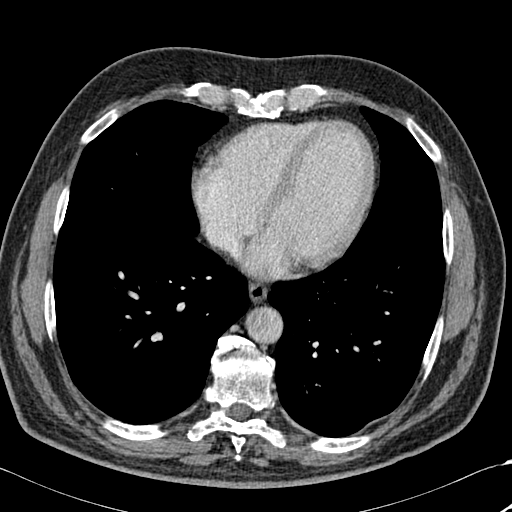 CT image
bone: <bbox>226, 85, 324, 118</bbox>, <bbox>44, 283, 55, 334</bbox>, <bbox>443, 211, 453, 261</bbox>, <bbox>188, 335, 284, 452</bbox>, <bbox>54, 189, 68, 231</bbox>, <bbox>179, 83, 212, 91</bbox>, <bbox>407, 119, 439, 161</bbox>, <bbox>104, 420, 164, 440</bbox>, <bbox>82, 110, 117, 142</bbox>, <bbox>311, 437, 368, 452</bbox>, <bbox>423, 320, 442, 372</bbox>, <bbox>180, 93, 200, 96</bbox> | lung: <bbox>53, 100, 249, 424</bbox>, <bbox>267, 106, 445, 437</bbox>